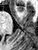

MRI. Medial temporal lobe.
Anterior hippocampus = (17,6,24,11).